Liver. CT scan slice. Image width 344 mm.
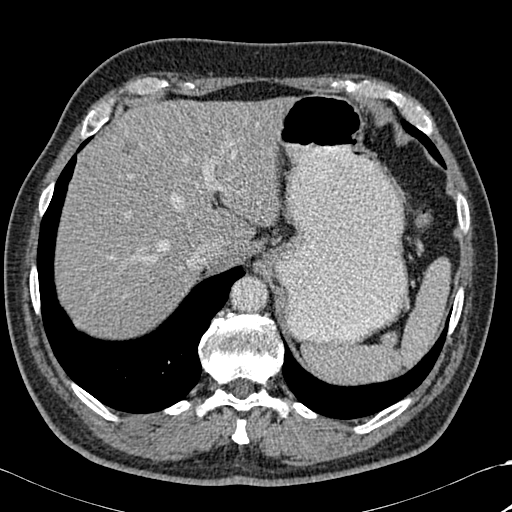
liver:
  - 211 251 236 266
  - 55 98 289 338
bone:
  - 30 268 39 312
  - 165 401 189 414
  - 141 80 167 91
  - 39 184 53 214
  - 346 82 431 133
  - 198 314 288 415
  - 457 195 465 230
  - 292 403 315 418
  - 355 399 409 433
  - 449 289 463 332
  - 81 109 108 136
  - 232 420 248 443
  - 72 384 115 420
  - 466 202 469 230
lung:
  - 282 311 450 419
  - 400 119 445 168
  - 37 137 245 413
liver_lesion:
  - 122 139 136 154